CT scan slice. Liver.
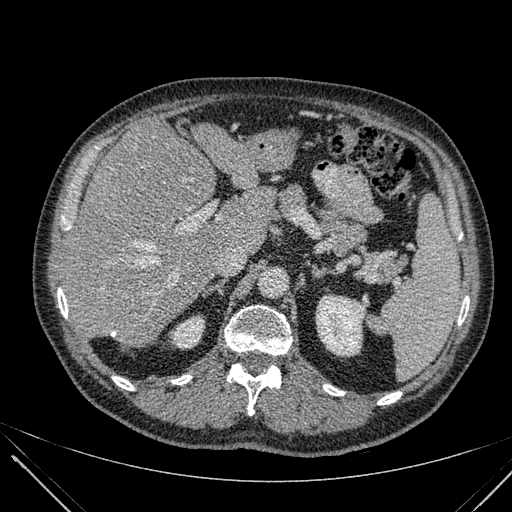
Kidney at 173, 317, 203, 347; 316, 296, 364, 355.
Liver at 63, 122, 276, 350; 192, 123, 271, 188.